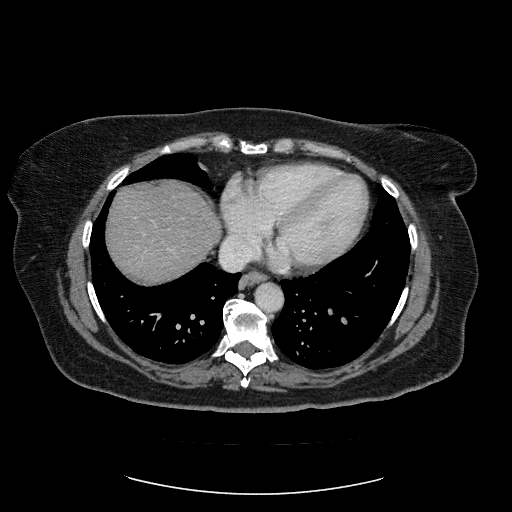 Abdomen, CT

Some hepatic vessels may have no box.
The hepatic vessel is bounded by l=167, t=247, r=170, b=249.